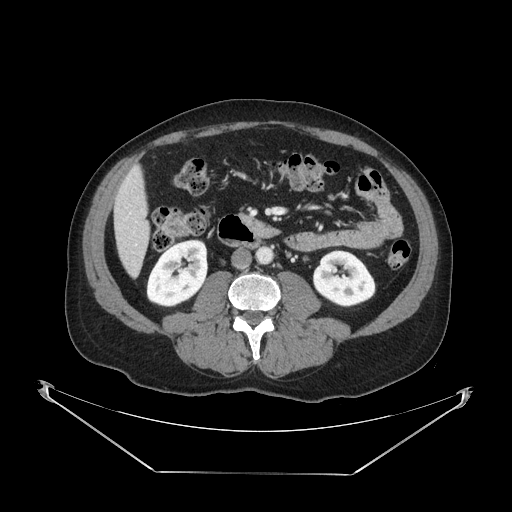 CT scan slice, 512x512 px
{"pancreas": ["box=[240, 213, 280, 237]"]}